Liver. CT slice. 512x512 px.

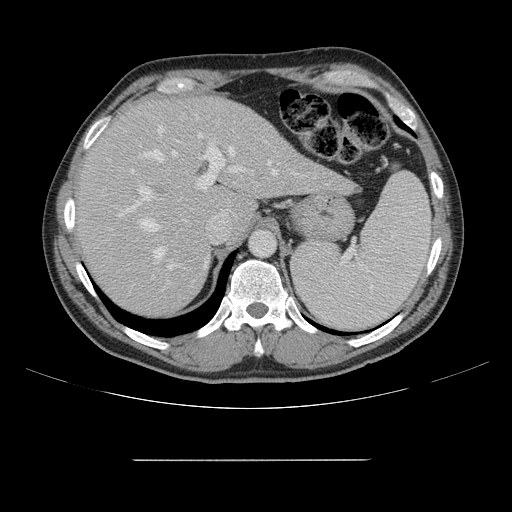
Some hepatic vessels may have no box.
<segmentation>
  <hepatic_vessel>131 169 133 172, 272 170 277 174, 153 247 164 259, 141 220 157 231, 229 166 241 172, 160 198 162 199, 251 170 253 173, 199 134 203 137, 167 281 168 283, 168 260 180 269, 118 213 123 216, 196 144 224 190, 268 160 270 164, 124 187 152 212, 230 147 234 154</hepatic_vessel>
</segmentation>